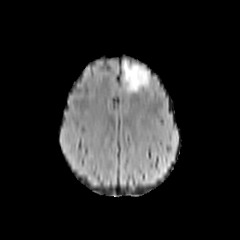
FLAIR MR image.
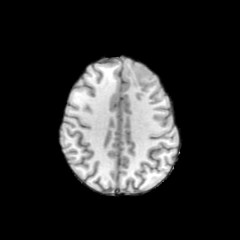
T1-weighted MRI of the same slice.
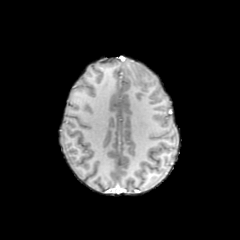
Post-contrast T1-weighted magnetic resonance.
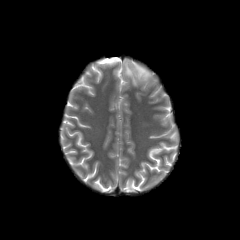
T2-weighted MRI.
Head, 240x240
Annotated regions:
• edema: box=[123, 61, 141, 91]; box=[132, 60, 148, 72]
• non-enhancing tumor core: box=[129, 66, 152, 87]